Slice index 122, Head
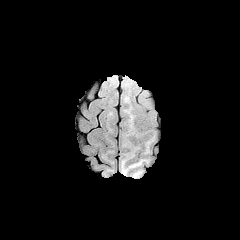
FLAIR MRI.
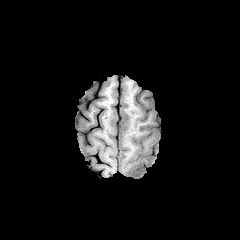
Same slice, T1-weighted MRI.
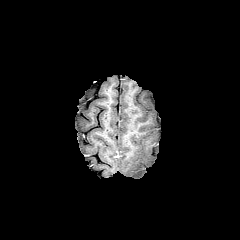
Post-contrast T1-weighted MR image.
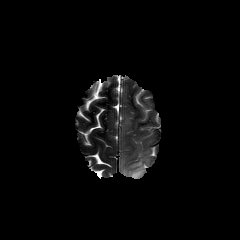
T2-weighted MRI.
<segmentation>
  <edema>x1=126 y1=160 x2=144 y2=178</edema>
</segmentation>